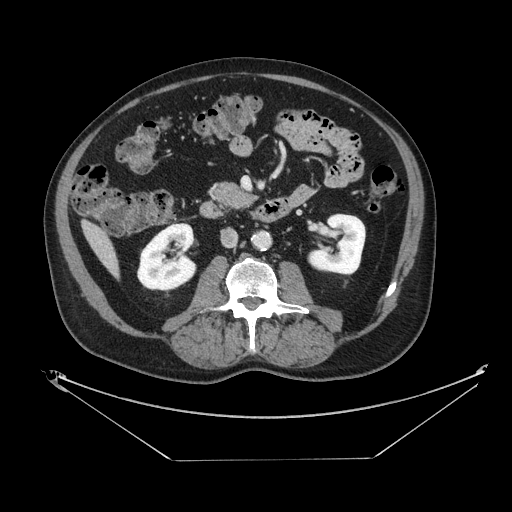
512x512 px; Computed tomography; Abdomen
Annotated regions:
* pancreas: x1=213, y1=182, x2=256, y2=207